FLAIR MR image.
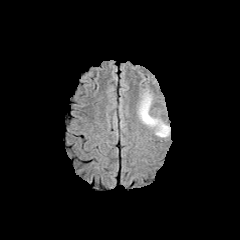
T1-weighted MR.
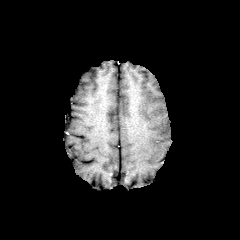
Post-contrast T1-weighted MRI.
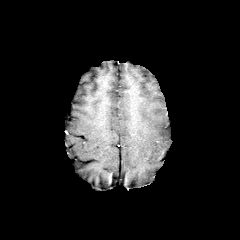
T2-weighted magnetic resonance.
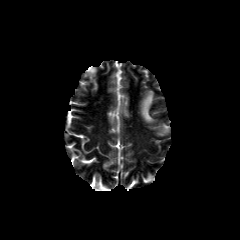
<segmentation>
  <edema>bbox(138, 89, 170, 137)</edema>
</segmentation>